Head.
FLAIR MR image.
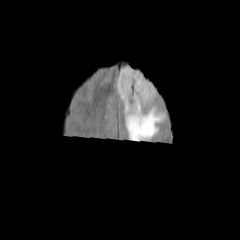
T1-weighted MR.
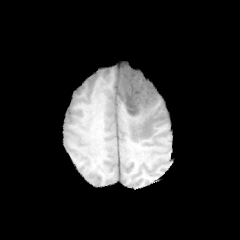
Post-contrast T1-weighted MR.
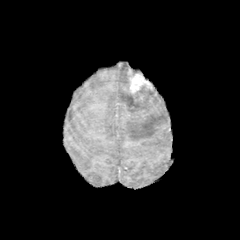
T2-weighted MRI.
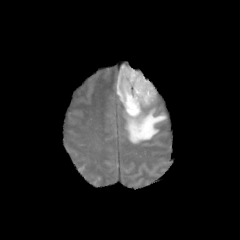
The non-enhancing tumor core is bounded by rect(134, 85, 155, 103). The edema is located at rect(116, 64, 167, 142). The enhancing tumor is bounded by rect(125, 67, 152, 97).